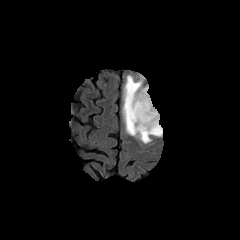
FLAIR magnetic resonance.
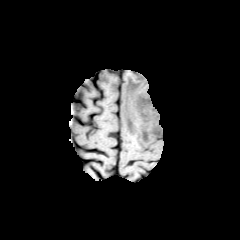
T1-weighted magnetic resonance of the same slice.
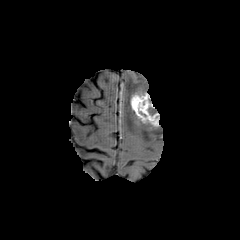
Post-contrast T1-weighted MR.
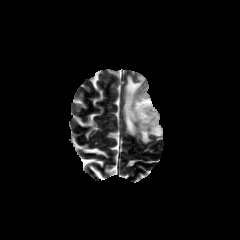
T2-weighted MRI.
Non-enhancing tumor core — <bbox>148, 108, 157, 115</bbox>.
Edema — <bbox>122, 73, 162, 144</bbox>.
Enhancing tumor — <bbox>130, 92, 159, 130</bbox>.